FLAIR MRI.
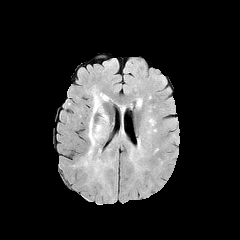
T1-weighted MRI.
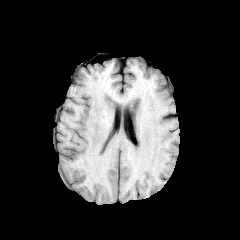
Post-contrast T1-weighted magnetic resonance.
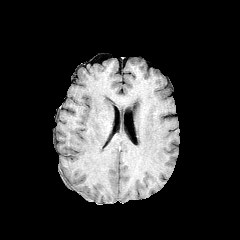
T2-weighted MRI.
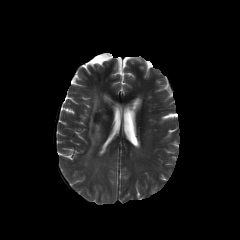
Head
The edema is bounded by x1=82, y1=91, x2=109, y2=166.